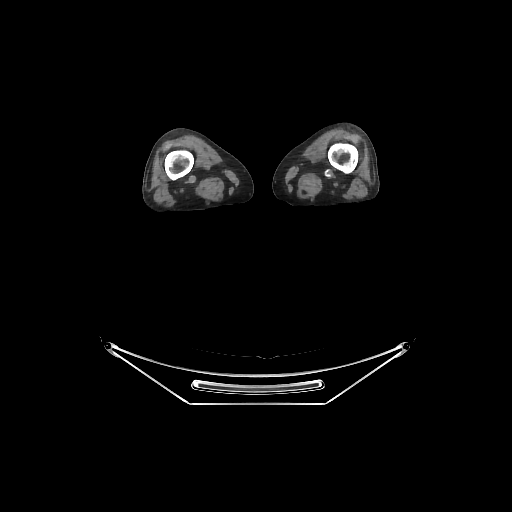

CT slice

Bone: bounding box box=[165, 150, 193, 179]; box=[328, 143, 357, 173].